35x50, Hippocampus, Slice index 21, MRI slice 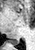 Posterior hippocampus at 8, 40, 19, 44.